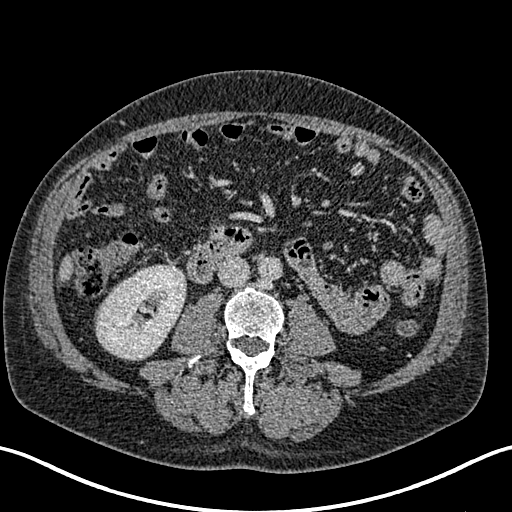

CT scan slice

liver:
  - [x1=59, y1=255, x2=72, y2=282]
kidney:
  - [x1=96, y1=265, x2=185, y2=359]